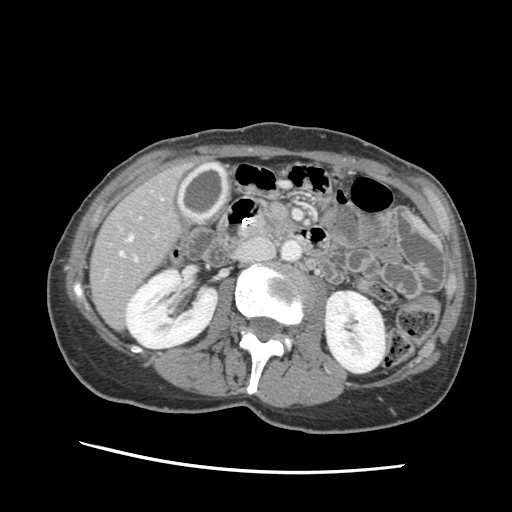

CT
Findings:
• pancreas: x1=264 y1=203 x2=291 y2=236